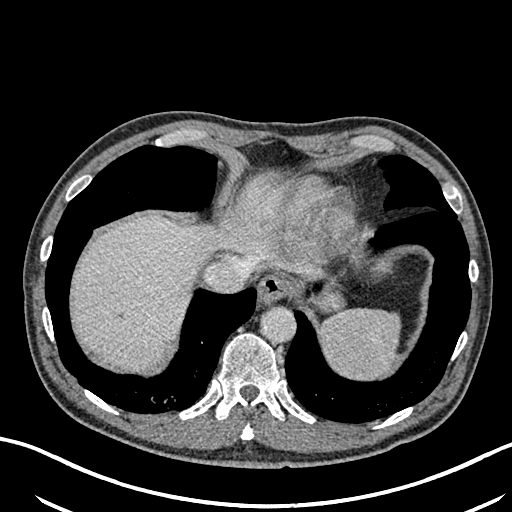

Computed tomography. Liver — box(228, 173, 282, 242); box(70, 217, 216, 369).
Focal liver lesion — box(259, 218, 269, 228).